CT scan slice. Slice index 383. Field of view 350 mm wide, 0.70 mm slice spacing.

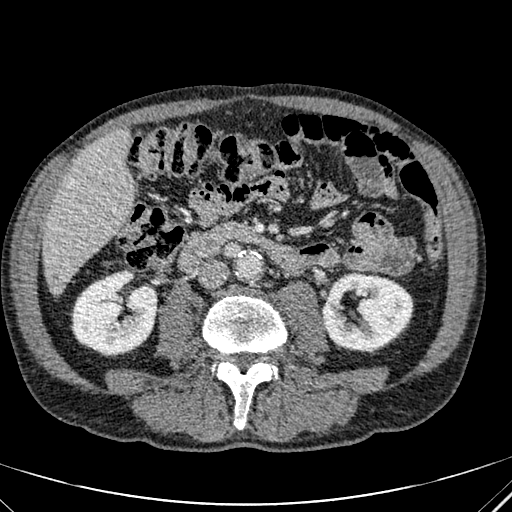
Kidney at {"x1": 323, "y1": 274, "x2": 412, "y2": 350}, {"x1": 73, "y1": 272, "x2": 156, "y2": 353}.
Liver at {"x1": 43, "y1": 132, "x2": 132, "y2": 293}.